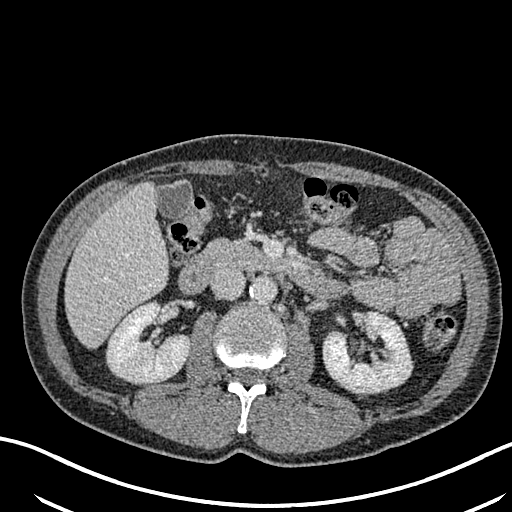
Liver | CT image
Liver = 66, 182, 167, 346.
Kidney = 107, 303, 188, 382; 323, 312, 411, 392.